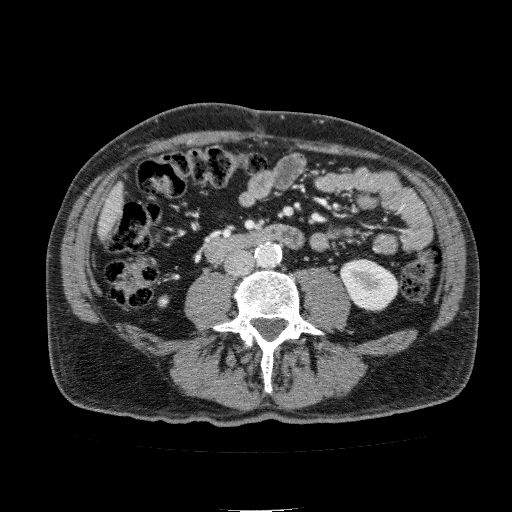
Abdomen, CT slice
kidney: {"x1": 341, "y1": 260, "x2": 397, "y2": 309} | liver: {"x1": 98, "y1": 182, "x2": 125, "y2": 245}